CT slice, Slice index 39, Abdomen, Field of view 411 mm wide, 2.50 mm slice spacing

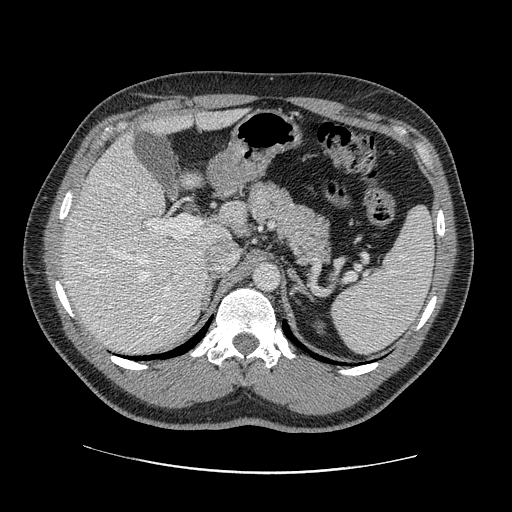
{"pancreas": ["(x1=247, y1=180, x2=332, y2=266)"]}